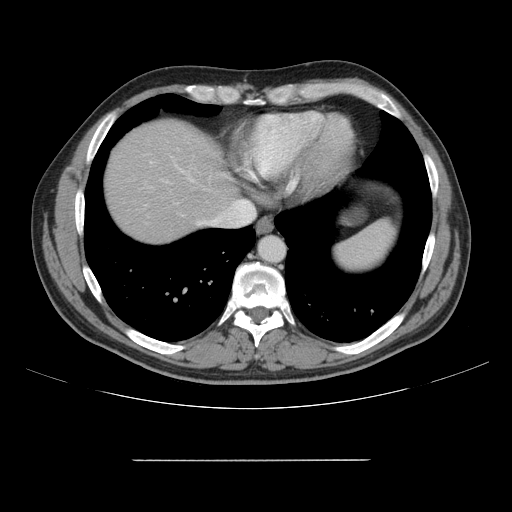

CT image
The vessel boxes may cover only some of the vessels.
Segmented structures:
* hepatic vessel: box=[197, 221, 204, 225]